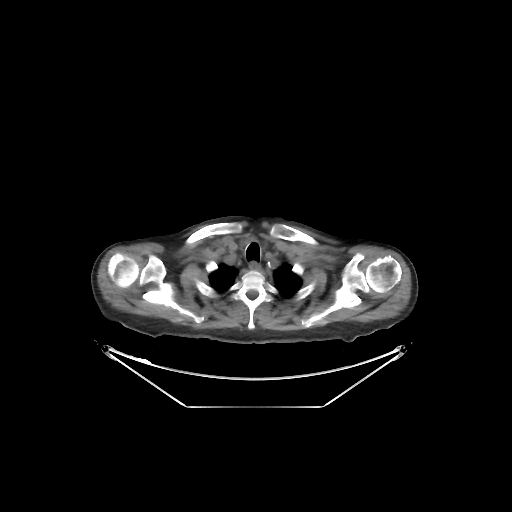

Thorax, CT image

Segmented structures:
* lung: 208 263 238 293, 273 261 302 299, 246 242 259 262
* bone: 195 279 209 293, 233 271 270 328, 271 225 316 244, 186 223 240 244, 302 253 401 326, 307 282 314 293, 108 253 203 322, 292 263 300 271, 207 261 217 271